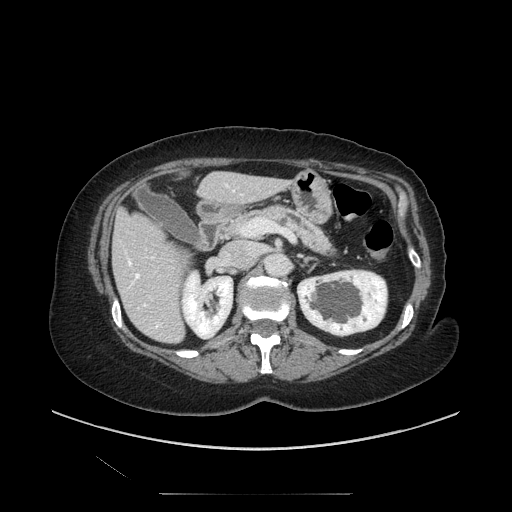 512x512; Computed tomography
The pancreatic tumor is at bbox=[263, 208, 283, 217]. The pancreas is located at bbox=[226, 206, 336, 257].